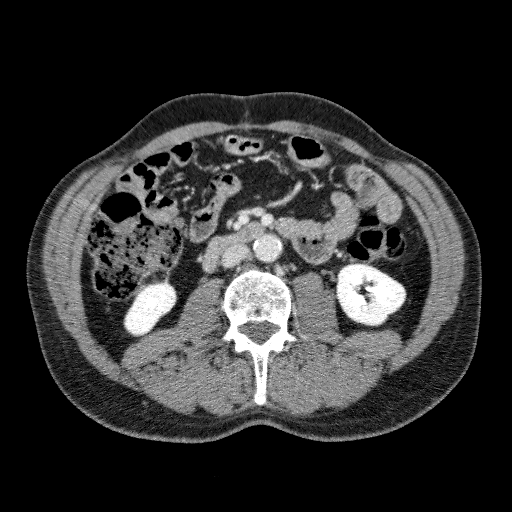 Abdomen | CT image
<segmentation>
  <kidney>(left=125, top=283, right=175, bottom=334), (left=337, top=264, right=405, bottom=324)</kidney>
</segmentation>